240x240
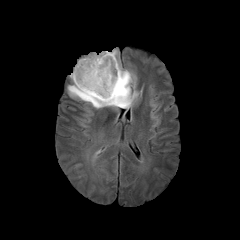
FLAIR MR image.
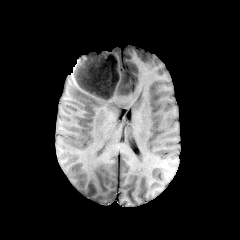
T1-weighted magnetic resonance.
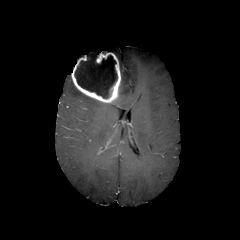
Post-contrast T1-weighted MR image.
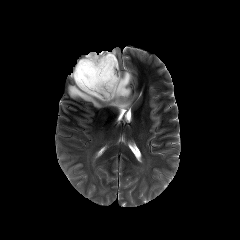
T2-weighted MRI of the same slice.
The non-enhancing tumor core appears at box(74, 53, 117, 98). The enhancing tumor is located at box(71, 52, 120, 104). 2 edema regions are located at box(67, 61, 140, 111); box(111, 48, 119, 57).